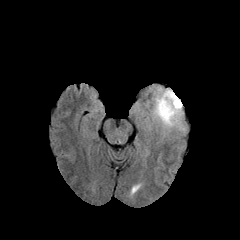
FLAIR MRI.
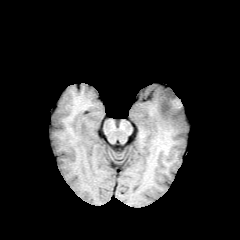
T1-weighted MR.
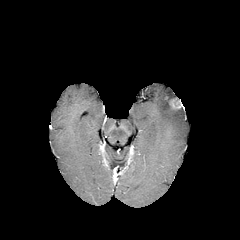
Post-contrast T1-weighted magnetic resonance.
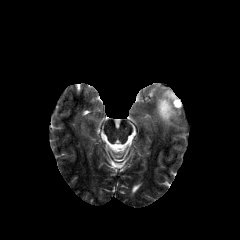
T2-weighted magnetic resonance.
Brain | 240x240 px
The enhancing tumor is bounded by <bbox>169, 97, 182, 110</bbox>. The edema appears at <bbox>131, 84, 187, 138</bbox>.